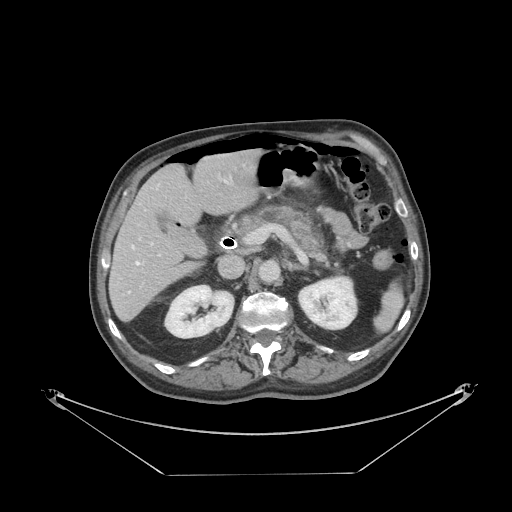

Computed tomography

Pancreas — <bbox>240, 206, 331, 264</bbox>.